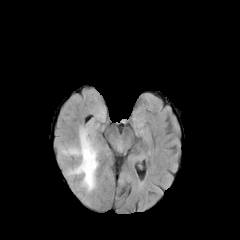
FLAIR MR.
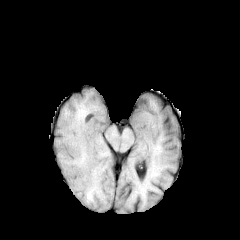
T1-weighted MRI of the same slice.
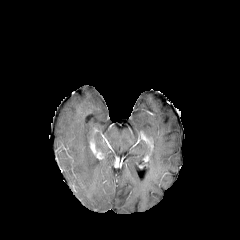
Post-contrast T1-weighted magnetic resonance.
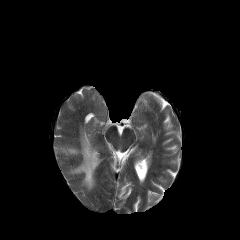
T2-weighted magnetic resonance.
240x240
Annotated regions:
- edema: bbox=[61, 128, 98, 190]